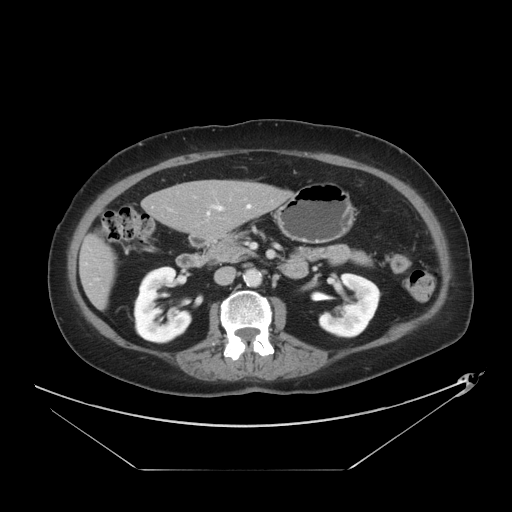 CT. 512x512. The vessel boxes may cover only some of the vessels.
Segmented structures:
- hepatic vessel: left=212, top=205, right=222, bottom=210; left=207, top=212, right=209, bottom=214; left=247, top=205, right=250, bottom=207